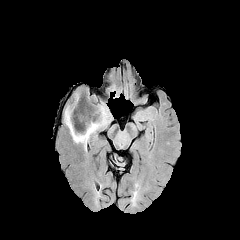
FLAIR MR.
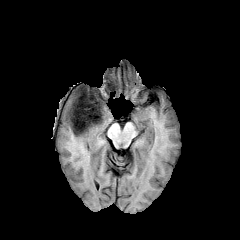
Same slice, T1-weighted magnetic resonance.
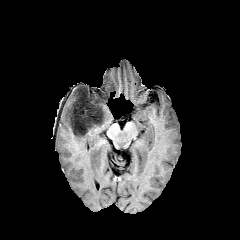
Same slice, post-contrast T1-weighted magnetic resonance.
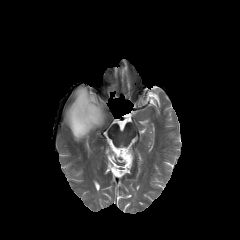
T2-weighted MRI.
Head; Image size 240x240
<segmentation>
  <non-enhancing_tumor_core>72, 96, 103, 135</non-enhancing_tumor_core>
  <edema>99, 102, 109, 124; 64, 106, 99, 146</edema>
</segmentation>